FLAIR MR.
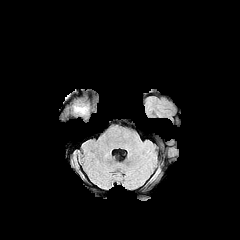
T1-weighted magnetic resonance.
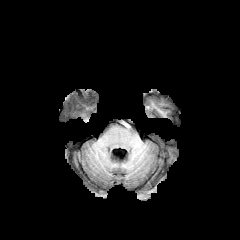
Post-contrast T1-weighted MRI.
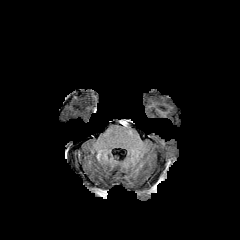
T2-weighted MR image.
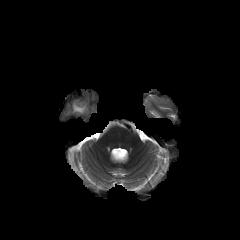
Image size 240x240; Brain
The edema is bounded by 74,105,88,114.